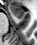
37x45 px. Hippocampus. Magnetic resonance.

anterior hippocampus: 8, 5, 24, 18